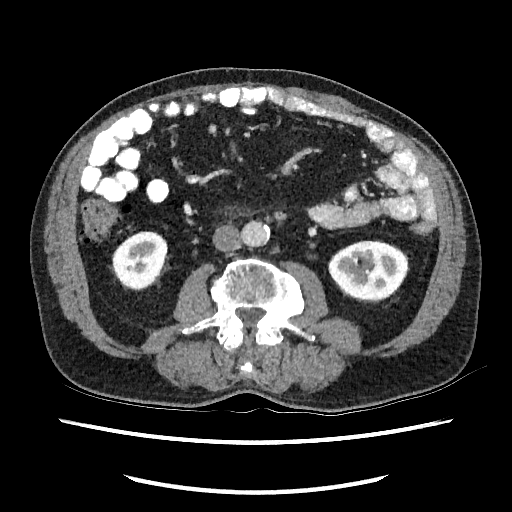
CT | Image size 512x512 | Abdomen
2 kidney regions appear at x1=113 y1=232 x2=167 y2=289, x1=328 y1=241 x2=408 y2=300.